Slice 39/155 | Field of view 240x240 mm | Head
FLAIR MR image.
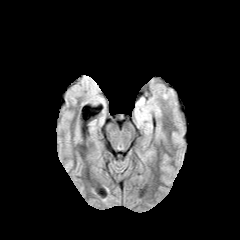
T1-weighted MR image.
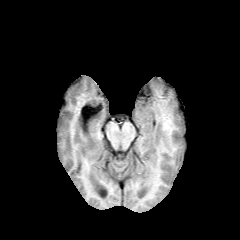
Post-contrast T1-weighted MR.
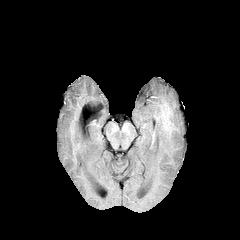
T2-weighted MR.
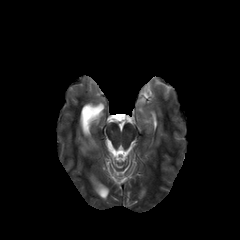
<segmentation>
  <edema>region(135, 97, 146, 107)</edema>
</segmentation>